Computed tomography.

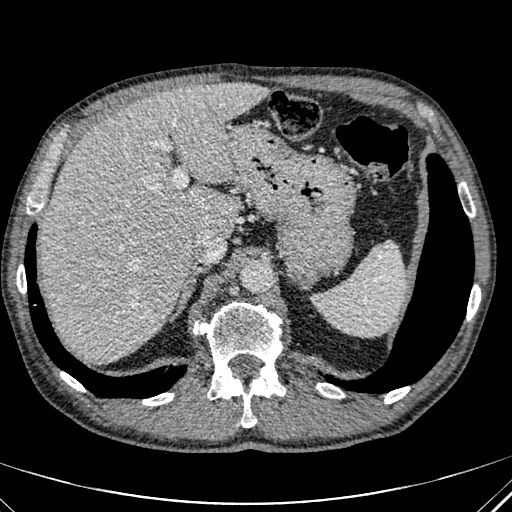

liver: rect(41, 82, 268, 362)